FLAIR MR image.
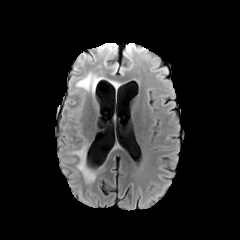
T1-weighted MRI.
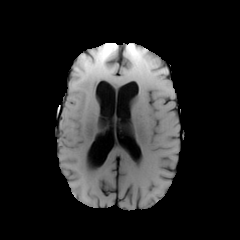
Post-contrast T1-weighted MRI.
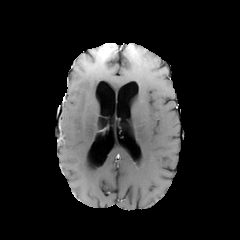
T2-weighted MRI.
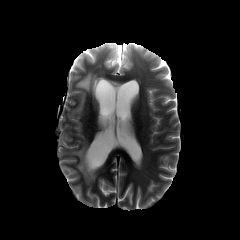
Head; Image size 240x240
edema: [120,44,137,71], [76,73,103,93], [82,54,95,61], [104,52,118,73], [74,146,95,181] | non-enhancing tumor core: [85,44,117,62] | enhancing tumor: [103,46,113,58]